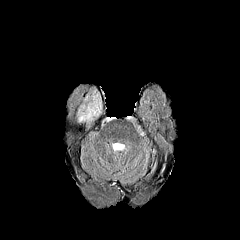
FLAIR MR.
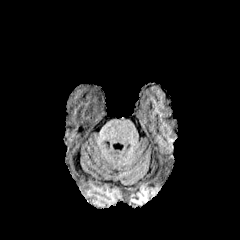
T1-weighted MRI of the same slice.
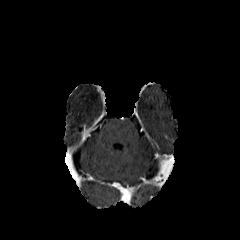
Post-contrast T1-weighted MR image.
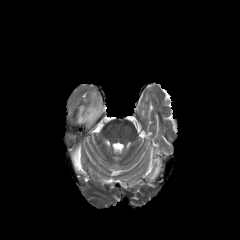
T2-weighted MR.
Brain | 240x240
- edema: <box>78,106,96,121</box>